FLAIR MR image.
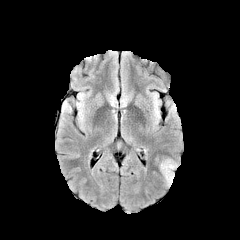
T1-weighted magnetic resonance.
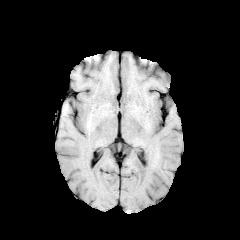
Post-contrast T1-weighted MR image.
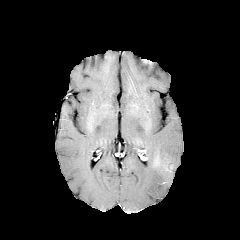
T2-weighted MRI.
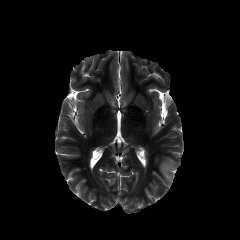
Brain; 240x240 px
edema: [x1=160, y1=158, x2=176, y2=184]